CT
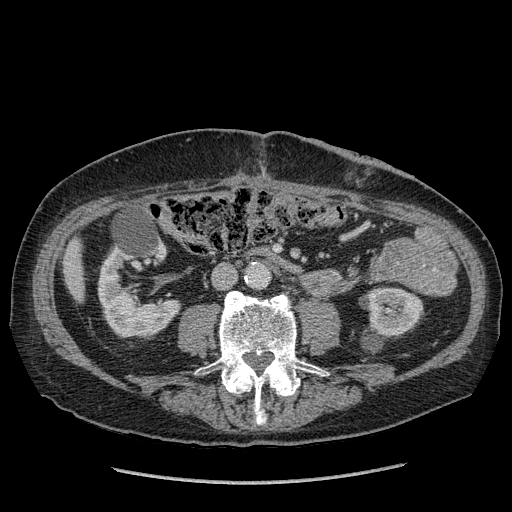

Kidney at 155,243,165,260; 98,247,179,336; 365,288,422,336.
Liver at 63,237,83,303.